Computed tomography, Slice 473/685
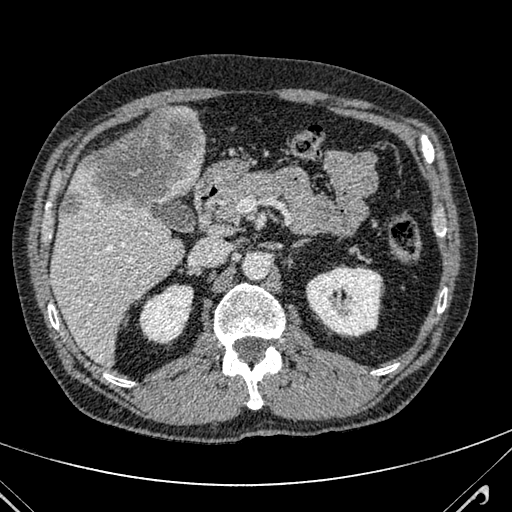
Findings:
• liver: <bbox>51, 157, 182, 364</bbox>, <bbox>156, 157, 203, 203</bbox>, <bbox>169, 108, 197, 124</bbox>
• hepatic lesion: <bbox>83, 108, 204, 207</bbox>, <bbox>60, 188, 82, 214</bbox>